Head. 240x240.
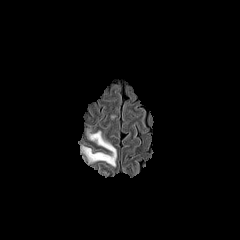
FLAIR magnetic resonance.
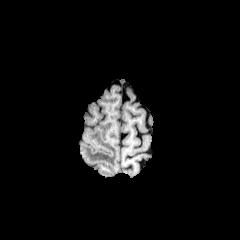
T1-weighted MR.
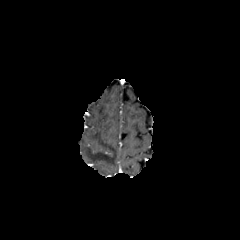
Post-contrast T1-weighted magnetic resonance of the same slice.
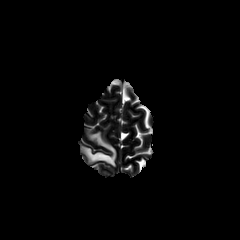
T2-weighted magnetic resonance of the same slice.
Annotated regions:
- edema: [82, 131, 116, 166]